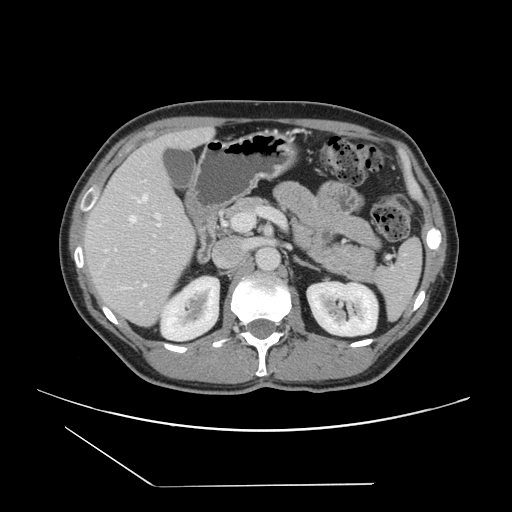

512x512 px. CT scan slice. Abdomen. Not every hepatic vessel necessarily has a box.
6 hepatic vessel regions are located at region(130, 195, 141, 199); region(142, 180, 145, 181); region(147, 195, 147, 198); region(104, 219, 106, 220); region(107, 259, 108, 260); region(130, 221, 132, 225).